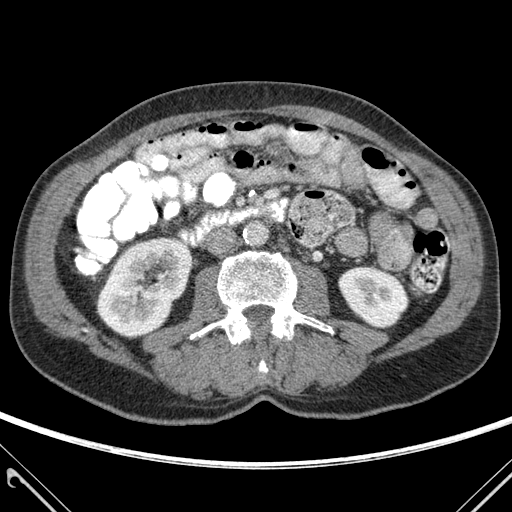

CT scan slice

bone: (259,361,267,371), (190,251,332,343) | kidney: (98,238,187,335), (339,268,406,326)